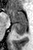 Magnetic resonance

{"posterior_hippocampus": [{"x1": 13, "y1": 23, "x2": 27, "y2": 34}], "anterior_hippocampus": [{"x1": 7, "y1": 9, "x2": 27, "y2": 22}]}